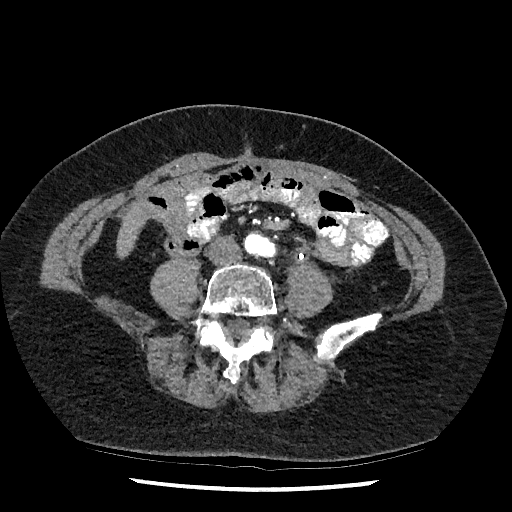 CT image. Annotated regions:
* liver: <bbox>117, 204, 146, 255</bbox>